CT, Liver 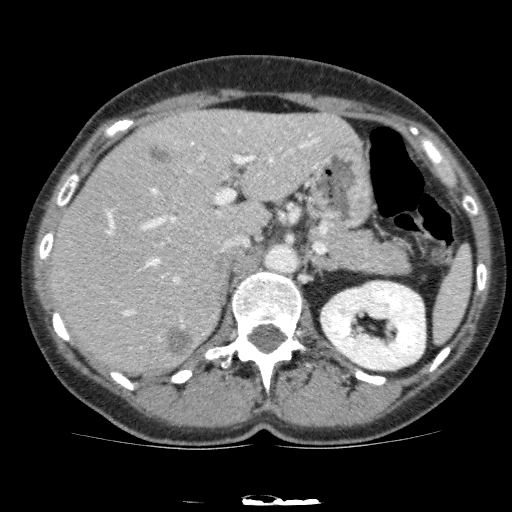

liver: bbox(48, 110, 362, 373) | hepatic lesion: bbox(145, 143, 175, 166); bbox(163, 325, 196, 358) | kidney: bbox(321, 282, 425, 369)